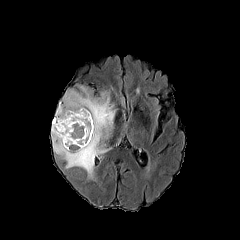
FLAIR MR.
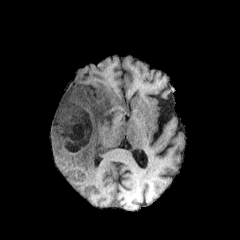
T1-weighted MR.
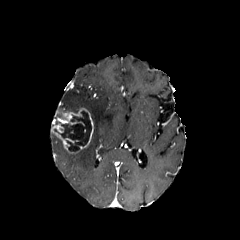
Post-contrast T1-weighted magnetic resonance.
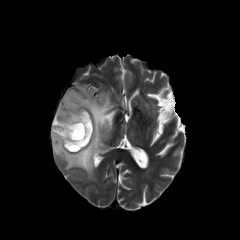
T2-weighted MRI.
240x240 px; Head
<segmentation>
  <non-enhancing_tumor_core>box(57, 111, 91, 151)</non-enhancing_tumor_core>
  <enhancing_tumor>box(51, 107, 93, 153)</enhancing_tumor>
  <edema>box(51, 84, 117, 182)</edema>
</segmentation>